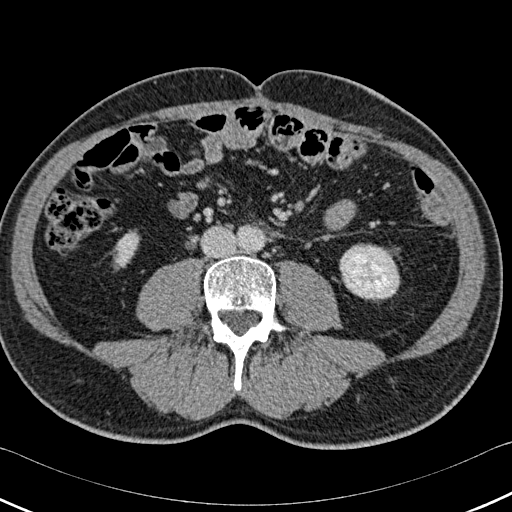 CT, Abdomen
* bone: 204, 256, 284, 390
* kidney: 116, 234, 137, 265; 340, 246, 398, 298